CT, Slice 110 of 168 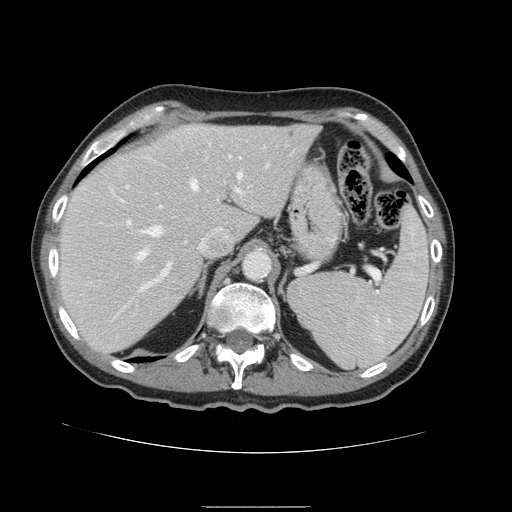

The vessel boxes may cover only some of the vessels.
- hepatic vessel: 156:262:171:280, 237:172:242:178, 127:220:130:224, 190:179:197:190, 238:222:243:226, 127:185:128:186, 141:284:149:288, 236:187:241:191, 198:212:232:253, 121:199:123:200, 137:249:147:259, 145:226:161:235